FLAIR MRI.
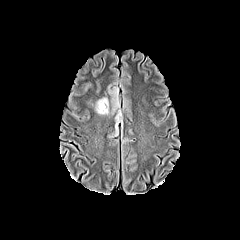
T1-weighted MRI.
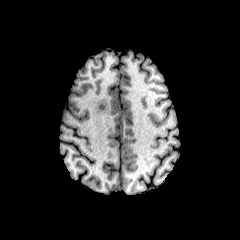
Post-contrast T1-weighted magnetic resonance.
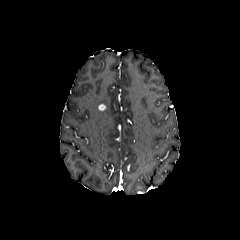
T2-weighted MRI.
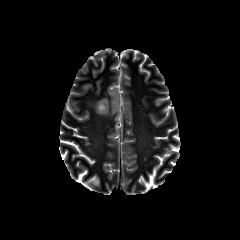
edema: x1=96 y1=98 x2=108 y2=114